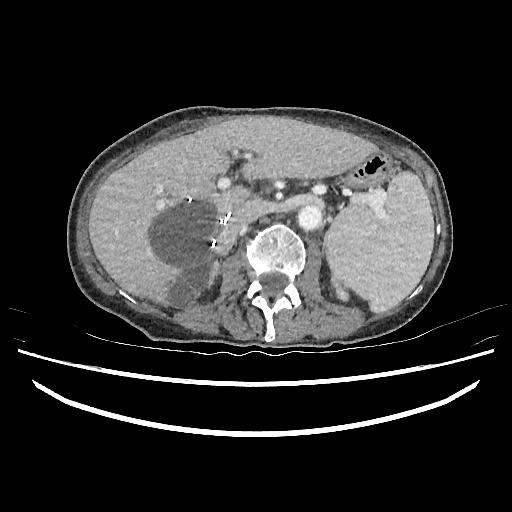 CT scan slice | Image size 512x512
focal_liver_lesion:
  - 151,202,218,306
liver:
  - 205,262,217,287
  - 89,117,372,306